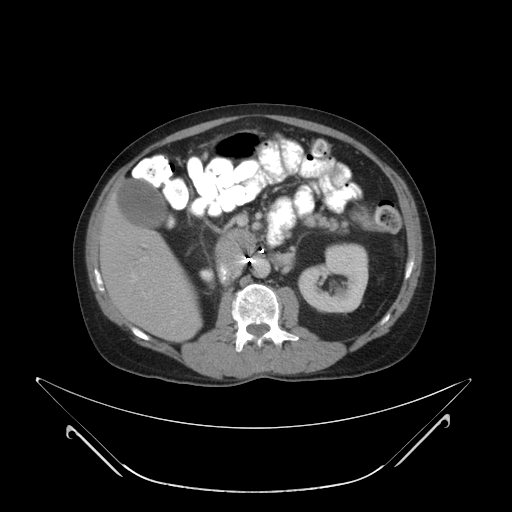

CT slice

2 pancreas regions are bounded by x1=214 y1=226 x2=257 y2=276, x1=303 y1=214 x2=349 y2=234.